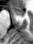 33x44 px. MRI slice. Hippocampus.

The anterior hippocampus is at [11,5,25,16].